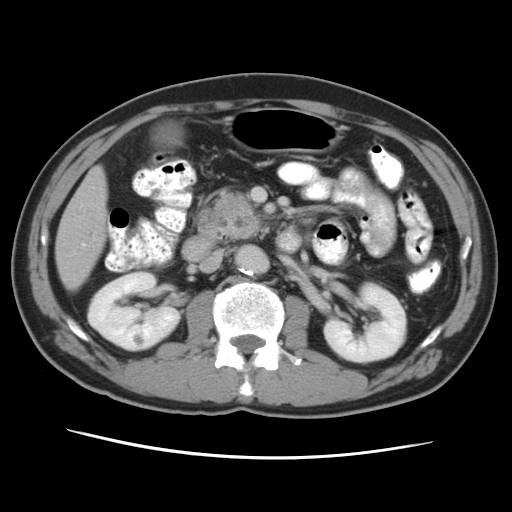
CT scan slice
Pancreatic tumor — 223 225 247 236.
Pancreas — 205 190 260 244.